Image size 240x240; Slice 84 of 155; Brain
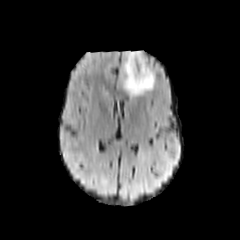
FLAIR magnetic resonance.
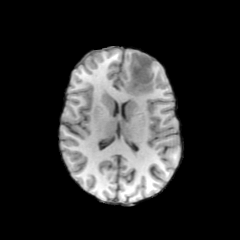
T1-weighted magnetic resonance.
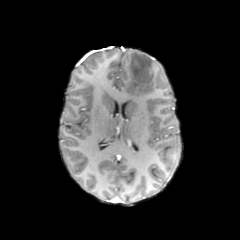
Post-contrast T1-weighted MR.
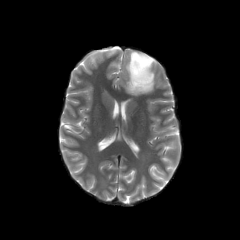
T2-weighted MR image.
Edema at l=123, t=50, r=155, b=96.
Non-enhancing tumor core at l=129, t=53, r=152, b=93.